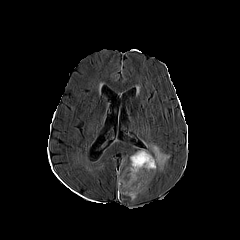
FLAIR magnetic resonance.
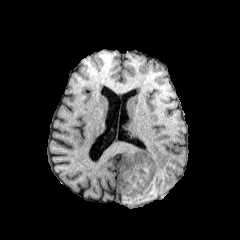
T1-weighted MRI of the same slice.
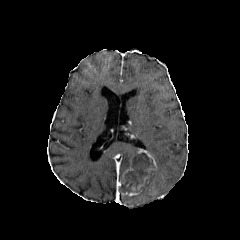
Post-contrast T1-weighted MR.
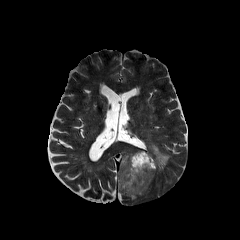
T2-weighted magnetic resonance of the same slice.
Brain; 240x240
Non-enhancing tumor core — region(120, 153, 154, 192).
Edema — region(143, 141, 169, 171).
Enhancing tumor — region(118, 154, 147, 196); region(136, 149, 157, 173).